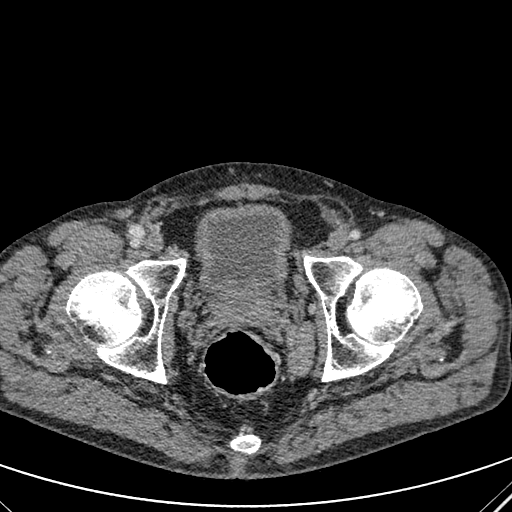 Lower abdomen | CT scan slice
urinary_bladder:
  - region(206, 211, 279, 290)